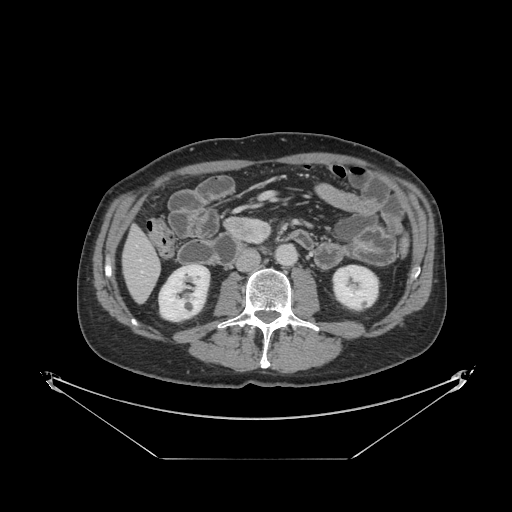 512x512, CT
The pancreatic tumor is at {"x1": 224, "y1": 217, "x2": 269, "y2": 243}.